CT image | 512x512
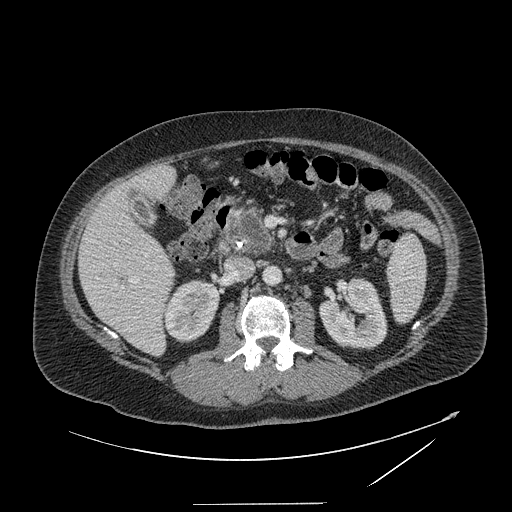 pancreas: 232:207:274:256